Slice index 559 | CT scan slice

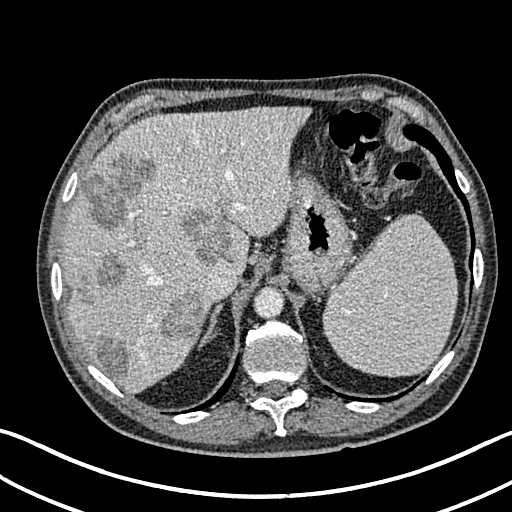
{
  "liver_lesion": [
    "158:290:203:342",
    "80:152:155:228",
    "127:222:146:242",
    "97:253:126:287",
    "79:277:92:303",
    "95:336:129:377",
    "179:207:233:265"
  ],
  "liver": [
    "63:108:308:389"
  ]
}